FLAIR MR.
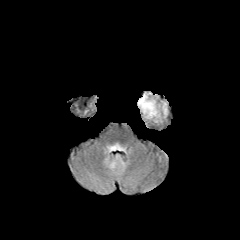
T1-weighted MRI.
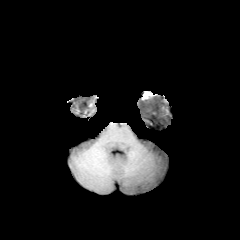
Post-contrast T1-weighted magnetic resonance.
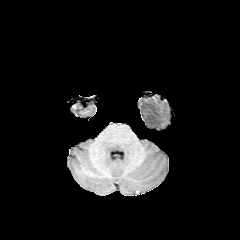
T2-weighted magnetic resonance.
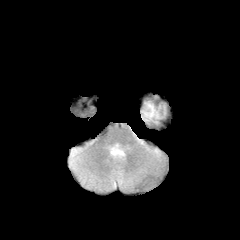
Edema: bounding box box=[141, 97, 166, 123].